240x240, Slice 124/155
FLAIR MR.
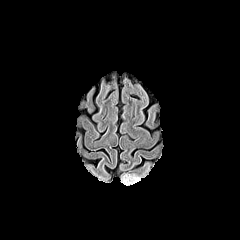
T1-weighted MR image.
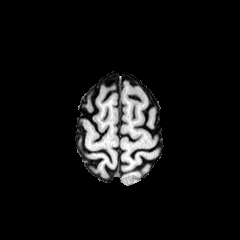
Post-contrast T1-weighted MR.
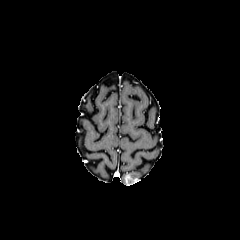
T2-weighted magnetic resonance.
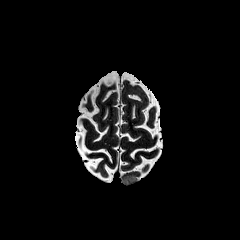
edema: bbox(130, 173, 140, 180) | enhancing tumor: bbox(124, 174, 132, 184)